Slice index 97 | Head
FLAIR MR.
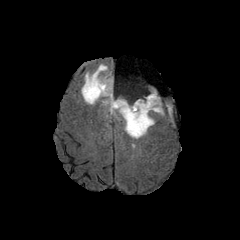
T1-weighted MRI.
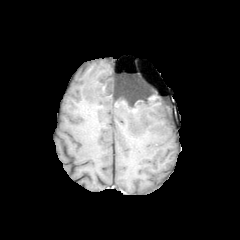
Post-contrast T1-weighted magnetic resonance.
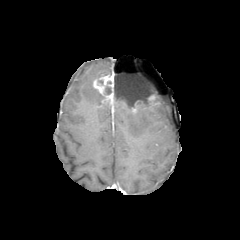
T2-weighted MR.
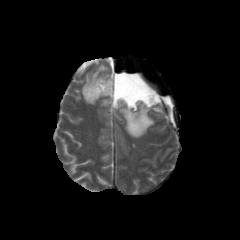
4 edema regions are located at l=113, t=91, r=164, b=138; l=101, t=99, r=110, b=110; l=80, t=63, r=110, b=104; l=114, t=75, r=119, b=91. The non-enhancing tumor core lies within l=114, t=82, r=153, b=114. The enhancing tumor appears at l=93, t=74, r=115, b=113.